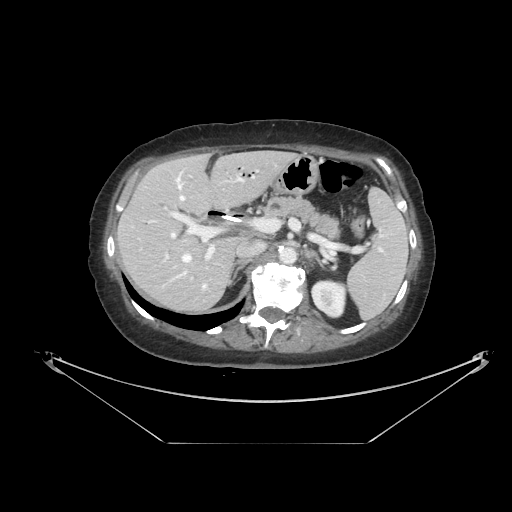
CT image. 512x512 px.
Pancreas: rect(264, 197, 340, 237).